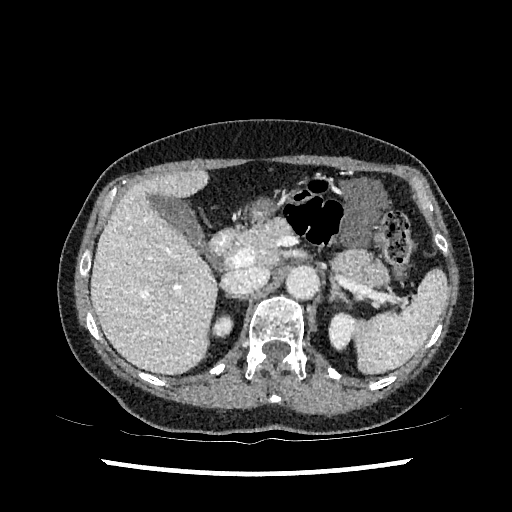 CT image; Abdomen
Kidney: [330,314,356,348].
Liver: [92,170,216,373].
Liver lesion: [171,265,187,277].